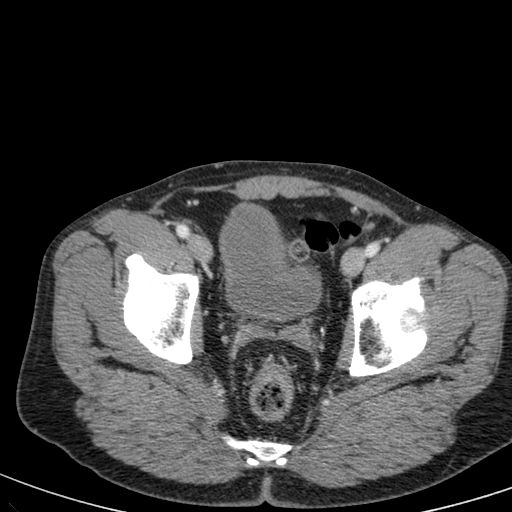
CT slice | Pelvis
Segmented structures:
* urinary bladder: {"x1": 220, "y1": 203, "x2": 320, "y2": 319}